Field of view 480 mm wide, 2.50 mm slice spacing, CT scan slice, Slice index 54
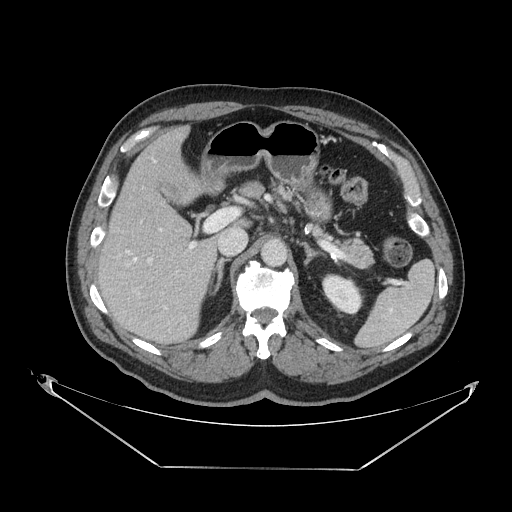

Segmented structures:
- pancreas: left=269, top=179, right=290, bottom=199; left=341, top=237, right=374, bottom=268